320x320 px. Slice index 111. Magnetic resonance. 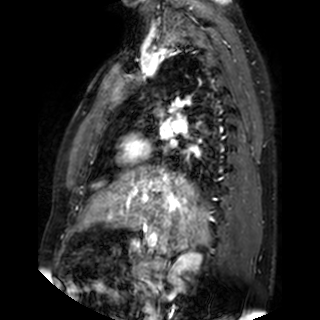

Segmented structures:
• left atrium: x1=160, y1=127, x2=171, y2=137